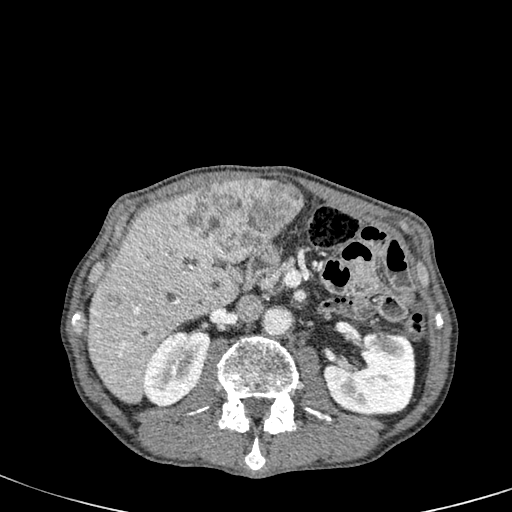
CT scan slice. Abdomen. 512x512 px. 2 kidney regions appear at x1=324 y1=328 x2=414 y2=413, x1=142 y1=332 x2=209 y2=405. 2 hepatic lesion regions are located at x1=108 y1=295 x2=121 y2=304, x1=188 y1=179 x2=303 y2=261. 2 liver regions are bounded by x1=282 y1=183 x2=301 y2=194, x1=88 y1=193 x2=237 y2=403.